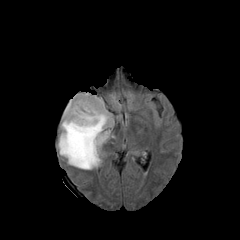
FLAIR MRI.
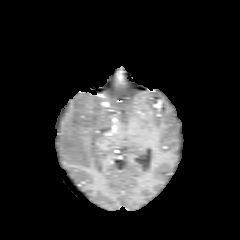
T1-weighted MRI.
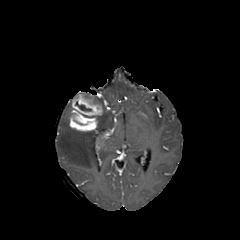
Same slice, post-contrast T1-weighted MRI.
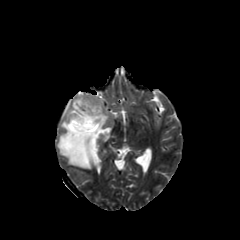
Same slice, T2-weighted magnetic resonance.
Image size 240x240
• edema: [58,96,114,169]
• enhancing tumor: [68,93,102,130]
• non-enhancing tumor core: [76,102,90,111]